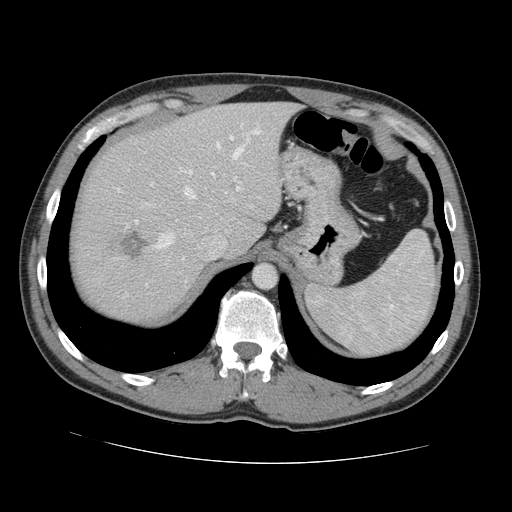
CT; Liver
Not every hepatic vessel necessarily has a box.
[15/19] hepatic vessel: l=210, t=172, r=214, b=177; l=184, t=187, r=194, b=197; l=115, t=188, r=120, b=191; l=216, t=144, r=219, b=151; l=229, t=135, r=232, b=139; l=124, t=222, r=128, b=229; l=155, t=233, r=174, b=248; l=232, t=147, r=243, b=158; l=242, t=125, r=260, b=142; l=122, t=292, r=126, b=298; l=240, t=124, r=242, b=127; l=178, t=168, r=191, b=174; l=233, t=176, r=241, b=190; l=141, t=200, r=151, b=205; l=134, t=220, r=137, b=223 | liver tumor: l=118, t=231, r=147, b=259